FLAIR MR image.
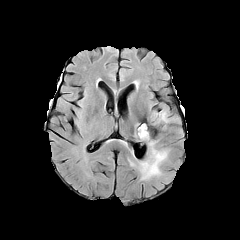
T1-weighted MR.
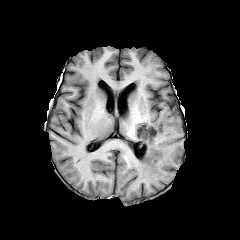
Post-contrast T1-weighted MRI.
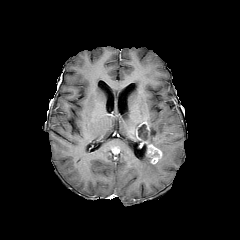
T2-weighted magnetic resonance.
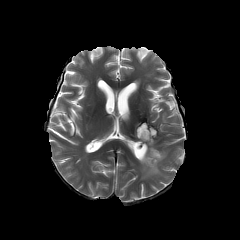
Head. 240x240 px.
<segmentation>
  <non-enhancing_tumor_core>[x1=137, y1=124, x2=149, y2=143]</non-enhancing_tumor_core>
  <enhancing_tumor>[x1=148, y1=144, x2=161, y2=163]</enhancing_tumor>
  <edema>[x1=138, y1=148, x2=168, y2=179], [x1=160, y1=110, x2=172, y2=124]</edema>
</segmentation>